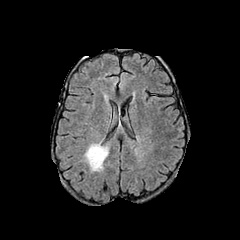
FLAIR MR image.
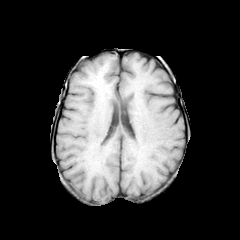
T1-weighted MR of the same slice.
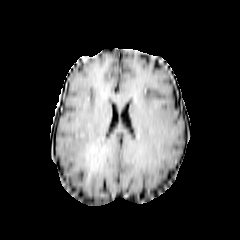
Post-contrast T1-weighted magnetic resonance.
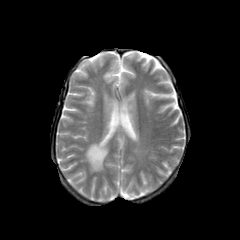
T2-weighted magnetic resonance.
Head
Findings:
• non-enhancing tumor core: region(90, 147, 107, 170)
• edema: region(83, 138, 109, 173)